Slice index 56 | Image width 410 mm | CT image | Image size 512x512 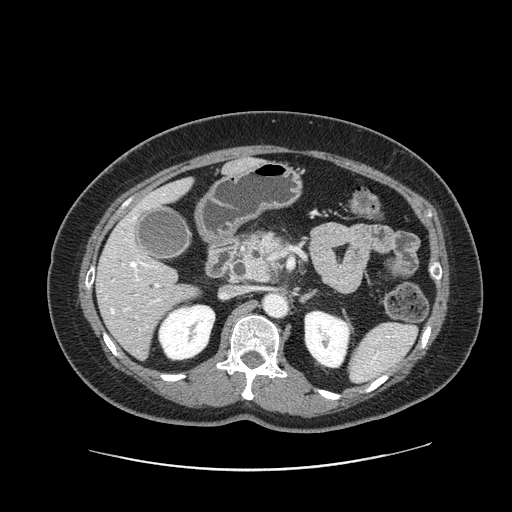 Pancreas: bounding box (left=241, top=232, right=289, bottom=282).